Slice 51 of 155 | Head
FLAIR magnetic resonance.
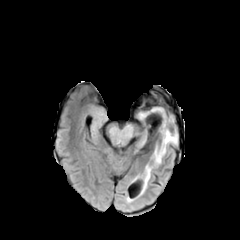
T1-weighted MRI.
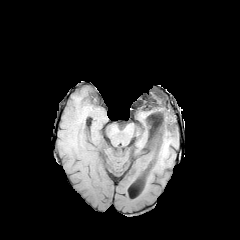
Post-contrast T1-weighted MR.
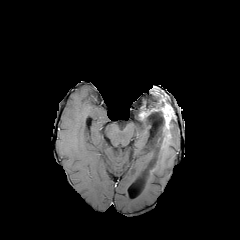
T2-weighted magnetic resonance.
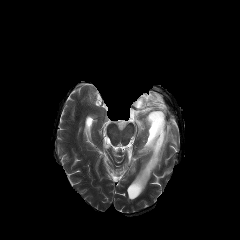
{
  "non-enhancing_tumor_core": [
    "[x1=141, y1=102, x2=164, y2=111]",
    "[x1=161, y1=136, x2=172, y2=151]",
    "[x1=149, y1=111, x2=164, y2=145]"
  ],
  "enhancing_tumor": [
    "[x1=140, y1=106, x2=173, y2=145]"
  ],
  "edema": [
    "[x1=151, y1=131, x2=169, y2=165]",
    "[x1=170, y1=122, x2=177, y2=144]",
    "[x1=141, y1=169, x2=151, y2=191]"
  ]
}